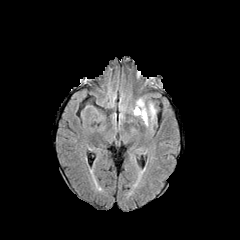
FLAIR magnetic resonance.
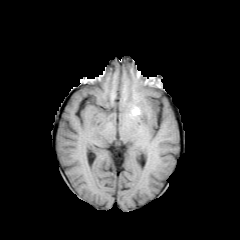
Same slice, T1-weighted MR image.
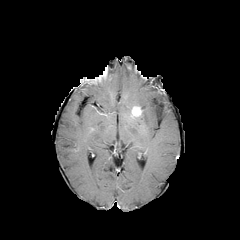
Post-contrast T1-weighted MR of the same slice.
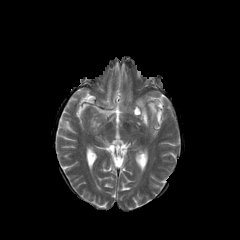
Same slice, T2-weighted MRI.
240x240 px | Brain
Enhancing tumor: region(131, 106, 142, 117).
Edema: region(149, 104, 155, 117); region(137, 99, 148, 125).